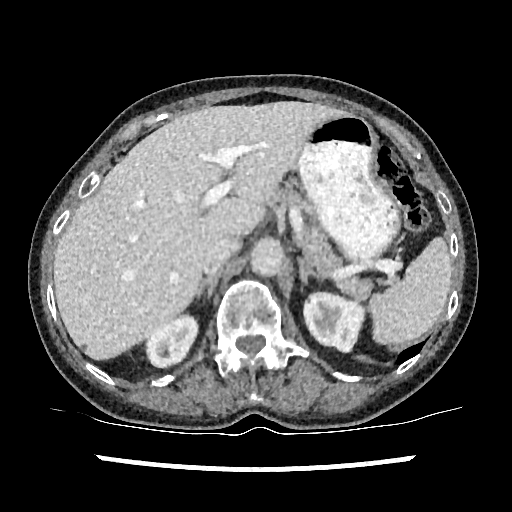

CT slice
Liver = box=[54, 102, 345, 358].
Kidney = box=[304, 294, 362, 350]; box=[148, 318, 196, 366].